CT image. 512x512 px. Slice index 65.

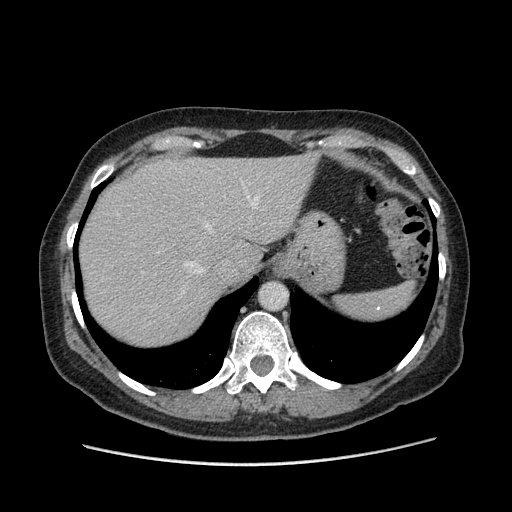 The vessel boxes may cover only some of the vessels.
Hepatic vessel = left=206, top=192, right=208, bottom=193; left=183, top=259, right=205, bottom=275; left=206, top=223, right=212, bottom=232; left=212, top=192, right=221, bottom=194; left=156, top=252, right=158, bottom=253; left=249, top=198, right=265, bottom=210.